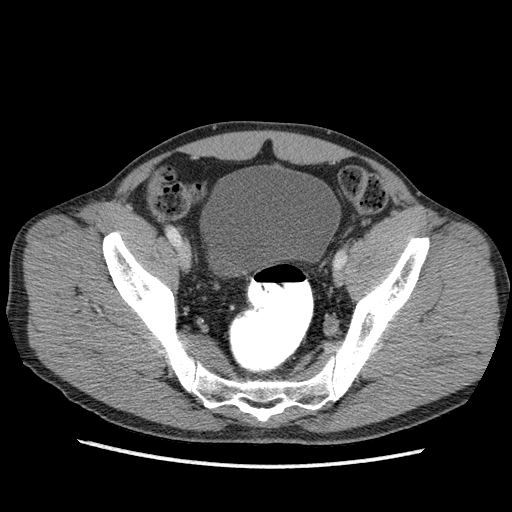 CT slice
The urinary bladder is located at 200 164 340 277.